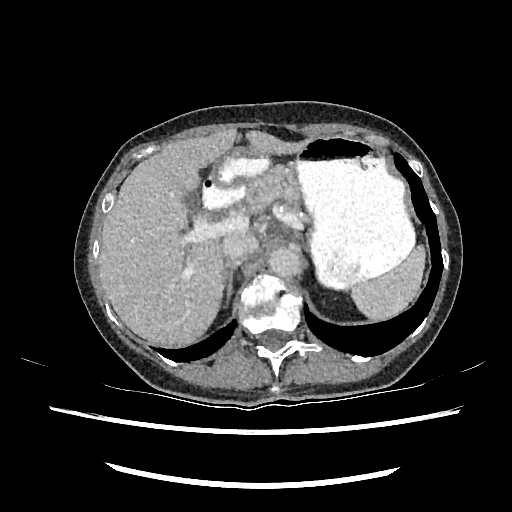

Image size 512x512. Computed tomography.
liver:
  - (x1=100, y1=129, x2=236, y2=345)
  - (x1=247, y1=131, x2=303, y2=153)